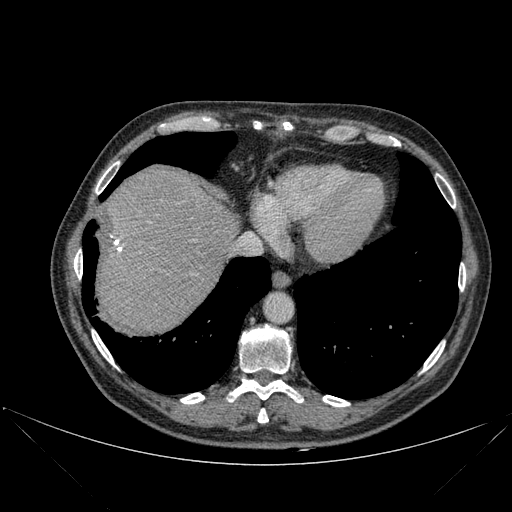

512x512, CT

bone: 283,122,292,129; 422,343,444,371; 257,408,268,423; 92,332,115,366; 240,325,291,373; 95,161,119,194; 228,379,302,402; 180,393,204,403; 74,250,82,278; 439,175,455,207; 323,395,349,406; 458,263,465,290 | liver: 95,170,234,336 | lung: 100,131,235,200; 294,152,461,398; 82,220,271,394